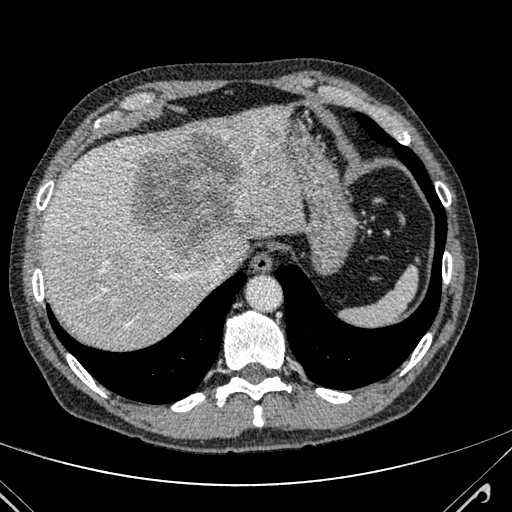
512x512 px, CT image
Liver — 43 107 303 347.
Liver lesion — 267 131 280 142, 130 131 260 258.